Slice index 117 | Head
FLAIR MR image.
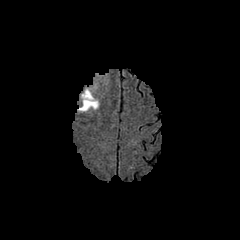
T1-weighted magnetic resonance.
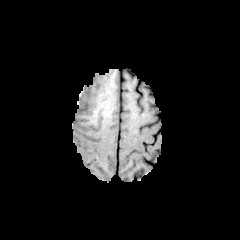
Post-contrast T1-weighted magnetic resonance.
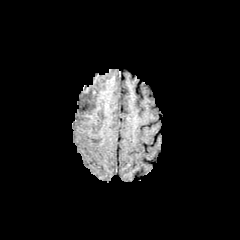
T2-weighted magnetic resonance.
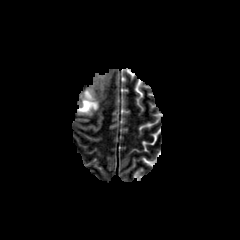
• edema: <box>78,84,98,113</box>